CT; Slice 372 of 836; Abdomen
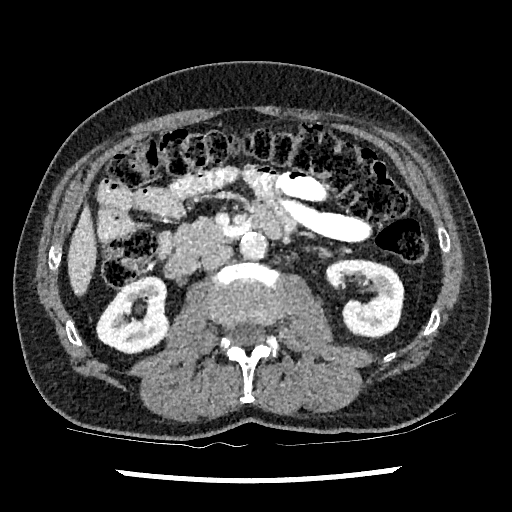

Liver = [68, 212, 96, 294].
Kidney = [327, 260, 403, 336], [97, 277, 167, 352].